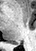

MR image. Hippocampus.

Posterior hippocampus = (x1=14, y1=41, x2=18, y2=43).